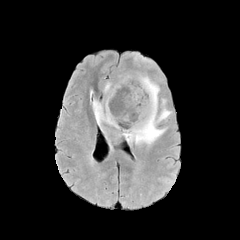
FLAIR magnetic resonance.
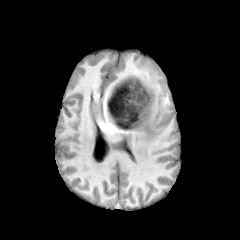
T1-weighted MR image of the same slice.
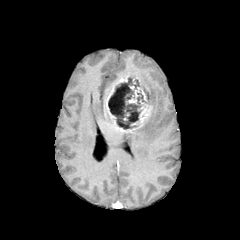
Same slice, post-contrast T1-weighted magnetic resonance.
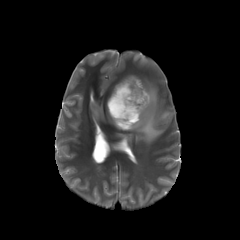
T2-weighted magnetic resonance of the same slice.
edema:
  - [123,77,171,145]
  - [91,99,117,133]
non-enhancing_tumor_core:
  - [108,78,149,129]
enhancing_tumor:
  - [139,105,149,122]
  - [105,89,116,125]